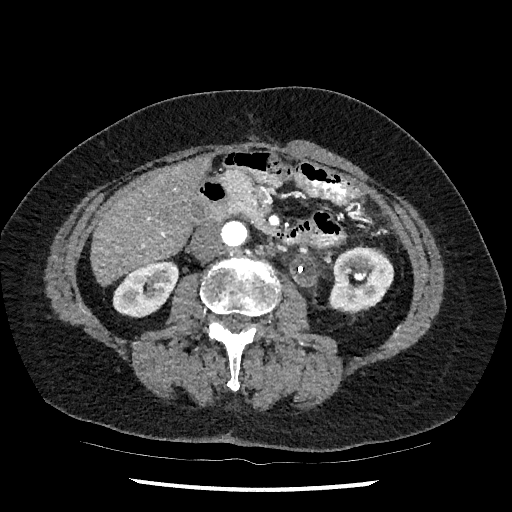 Image size 512x512, Computed tomography, Abdomen
{
  "kidney": [
    "region(330, 247, 393, 311)",
    "region(113, 262, 178, 316)"
  ],
  "liver": [
    "region(91, 156, 209, 285)"
  ]
}